Field of view 240x240 mm, Slice 117/155, Brain
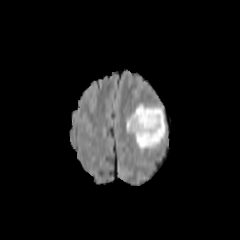
FLAIR MR image.
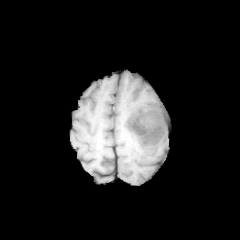
T1-weighted magnetic resonance.
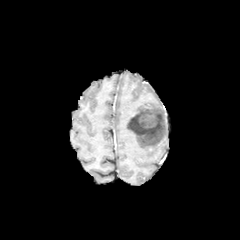
Post-contrast T1-weighted MR image.
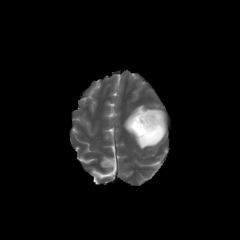
T2-weighted MR image.
- non-enhancing tumor core: region(128, 112, 159, 135)
- edema: region(126, 105, 169, 148)